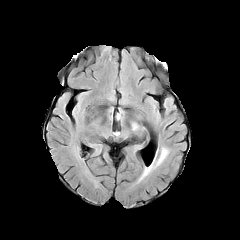
FLAIR MR.
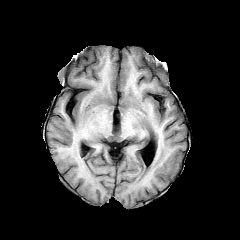
T1-weighted magnetic resonance of the same slice.
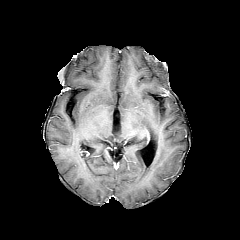
Post-contrast T1-weighted MR.
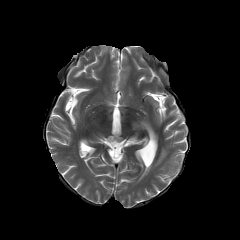
T2-weighted MR.
{
  "edema": [
    "box(138, 147, 169, 181)"
  ]
}